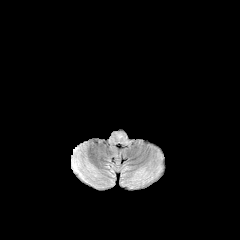
FLAIR MR.
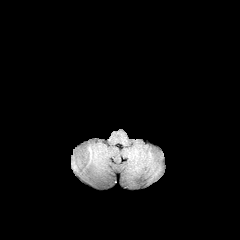
Same slice, T1-weighted MR.
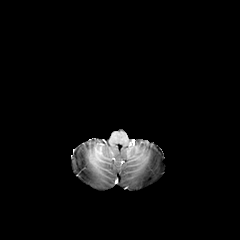
Post-contrast T1-weighted MR.
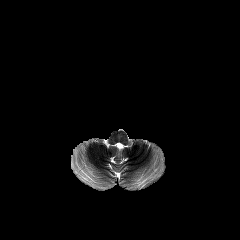
T2-weighted MR.
2 edema regions are bounded by bbox=[136, 174, 150, 183]; bbox=[75, 158, 95, 183].